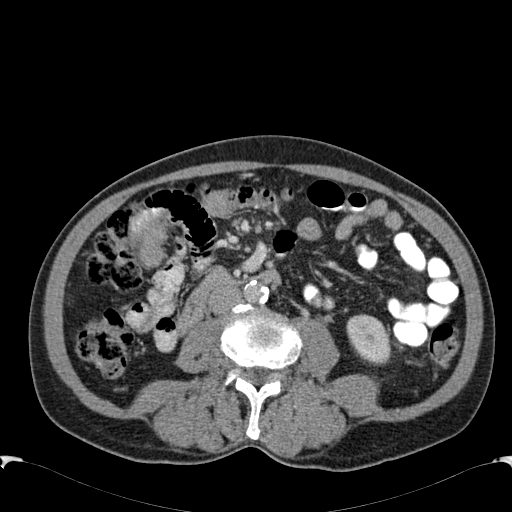
CT scan slice | Abdomen | 512x512 px
The kidney is bounded by rect(347, 316, 389, 362).